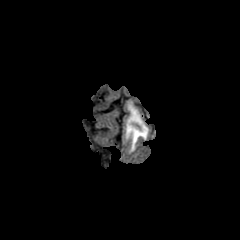
FLAIR MR.
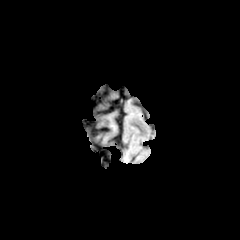
Same slice, T1-weighted MRI.
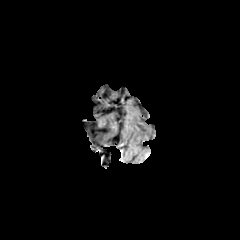
Same slice, post-contrast T1-weighted magnetic resonance.
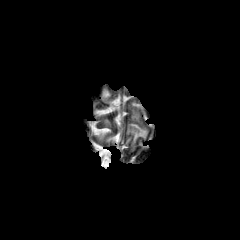
T2-weighted MR image of the same slice.
The edema is at (left=125, top=102, right=149, bottom=152).